Abdomen | CT image | Slice index 127 | Image width 346 mm
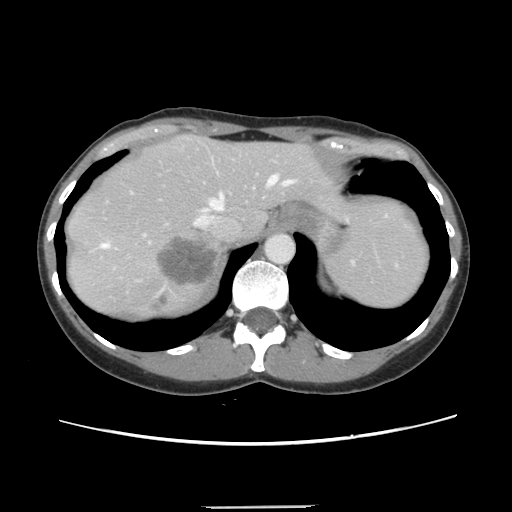

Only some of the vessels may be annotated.
The liver tumor appears at 157:238:215:285. 6 hepatic vessel regions appear at 101:242:109:247, 202:194:222:211, 143:234:144:235, 194:219:196:222, 267:175:276:185, 283:180:292:184.